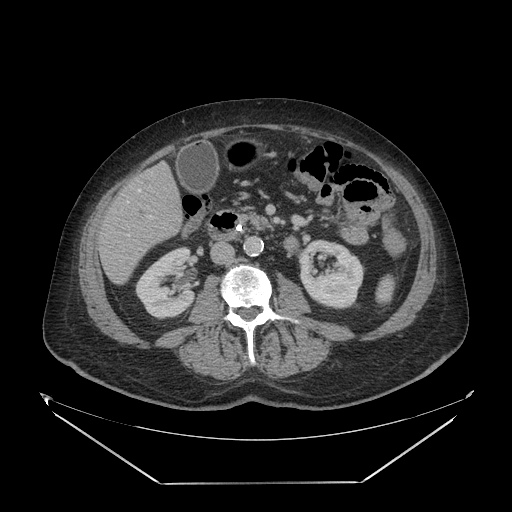 Computed tomography
Pancreas at (237, 206, 272, 231).